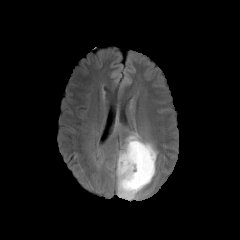
FLAIR MRI.
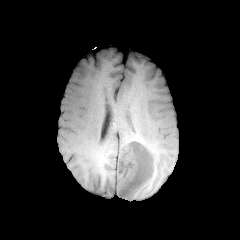
T1-weighted MR.
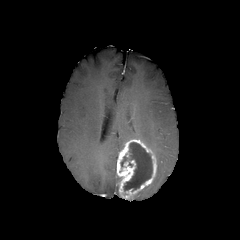
Same slice, post-contrast T1-weighted magnetic resonance.
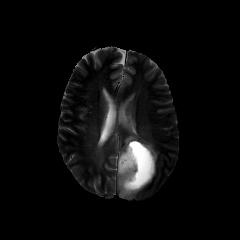
Same slice, T2-weighted MRI.
Brain.
Enhancing tumor = box=[116, 139, 156, 198].
Non-enhancing tumor core = box=[121, 142, 152, 190].
Edema = box=[120, 127, 158, 164].